FLAIR MR image.
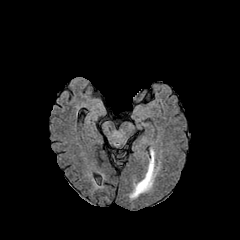
T1-weighted MRI.
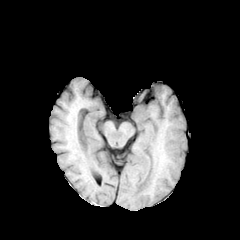
Post-contrast T1-weighted magnetic resonance.
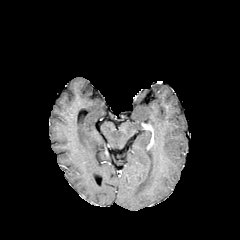
T2-weighted magnetic resonance.
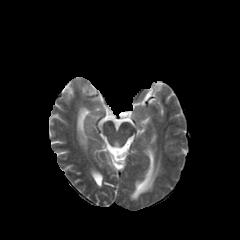
Brain
Edema: 130:149:155:198.